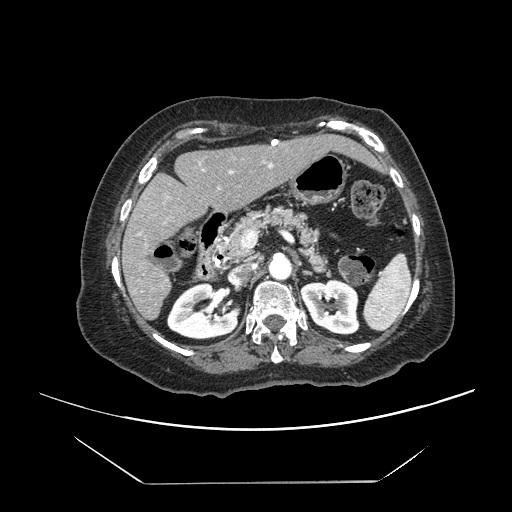
CT
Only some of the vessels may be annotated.
Hepatic vessel — [x1=241, y1=230, x2=256, y2=248].